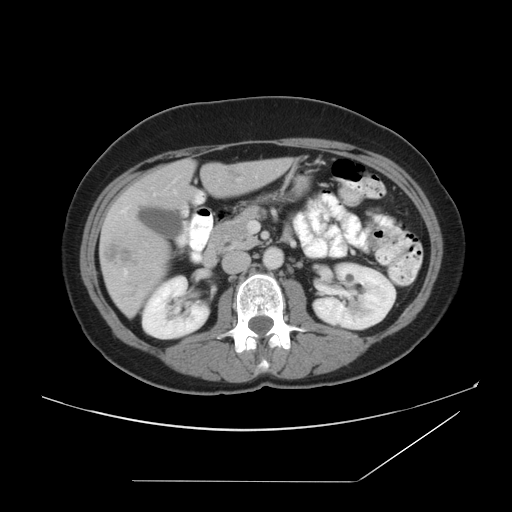

CT slice, Image size 512x512, Abdomen
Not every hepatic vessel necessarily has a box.
Hepatic vessel — {"x1": 121, "y1": 209, "x2": 125, "y2": 213}, {"x1": 173, "y1": 190, "x2": 176, "y2": 193}, {"x1": 237, "y1": 179, "x2": 239, "y2": 181}, {"x1": 153, "y1": 193, "x2": 155, "y2": 195}, {"x1": 123, "y1": 269, "x2": 127, "y2": 275}.
Liver tumor — {"x1": 227, "y1": 169, "x2": 242, "y2": 178}, {"x1": 109, "y1": 245, "x2": 133, "y2": 264}.